Field of view 360 mm wide, 1.25 mm slice spacing, Computed tomography, Slice 345 of 366, 512x512 px 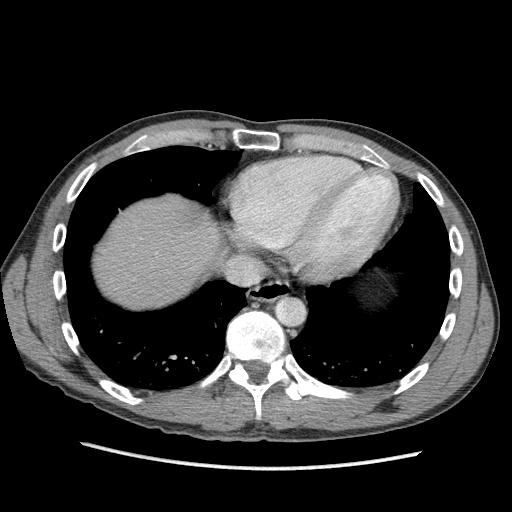

Annotated regions:
• liver: l=92, t=194, r=235, b=309